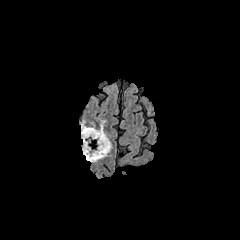
FLAIR MR image.
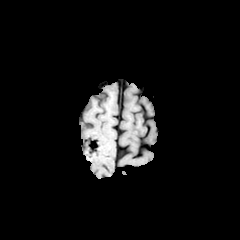
Same slice, T1-weighted MR image.
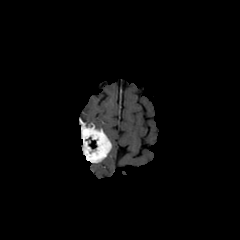
Post-contrast T1-weighted magnetic resonance of the same slice.
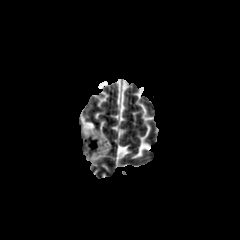
T2-weighted MR image.
Head. 240x240.
Non-enhancing tumor core — 85, 137, 97, 149.
Edema — 96, 121, 107, 135.
Enhancing tumor — 80, 122, 111, 162.